FLAIR MR.
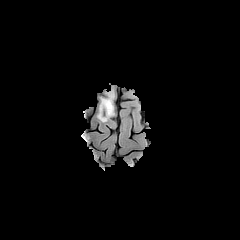
T1-weighted MR.
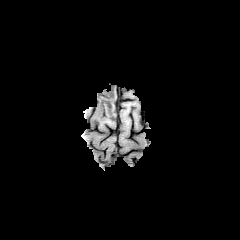
Post-contrast T1-weighted MR image.
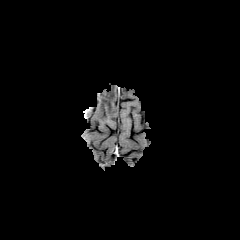
T2-weighted MR image.
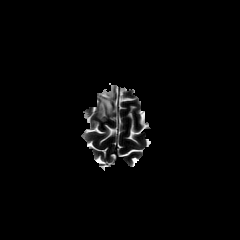
Head
The non-enhancing tumor core is located at box(98, 94, 113, 115). The edema lies within box(95, 88, 115, 122).